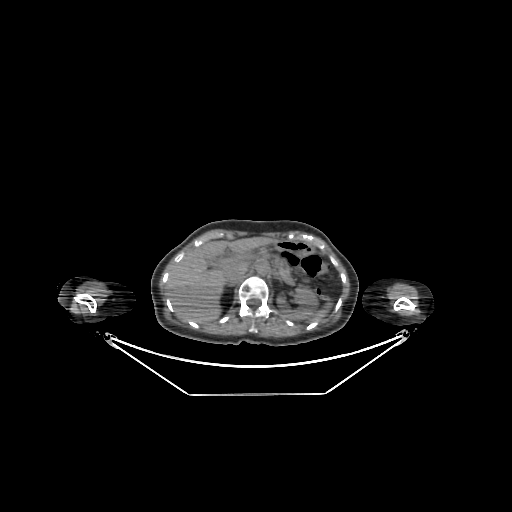

Liver; CT image
• kidney: 276:285:318:320
• liver: 164:237:271:323